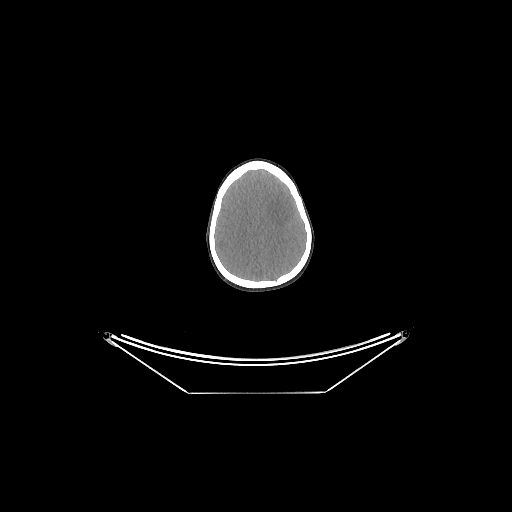
Computed tomography, Brain, 512x512 px
- brain: (214,169,306,281)